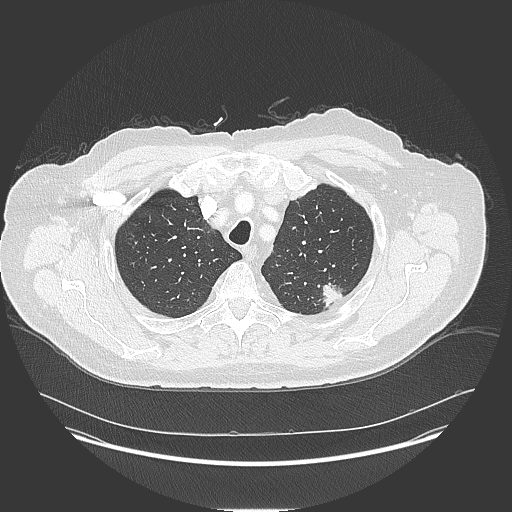
Computed tomography, Image size 512x512
Lung tumor: <box>318,283,344,308</box>.